Field of view 240x240 mm
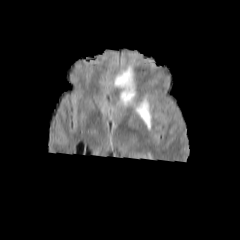
FLAIR MR.
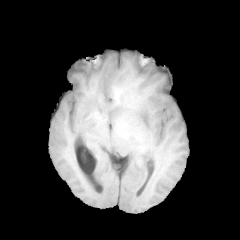
T1-weighted MR image.
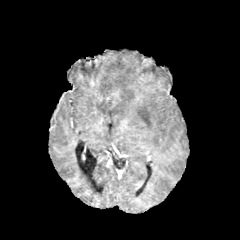
Post-contrast T1-weighted magnetic resonance.
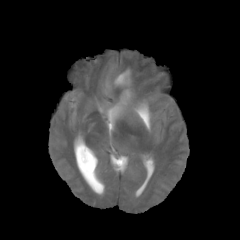
T2-weighted MRI of the same slice.
<segmentation>
  <edema>region(111, 99, 150, 126); region(113, 69, 135, 98)</edema>
</segmentation>